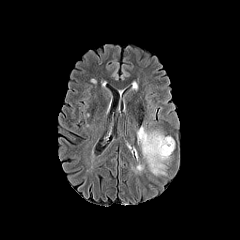
FLAIR MR image.
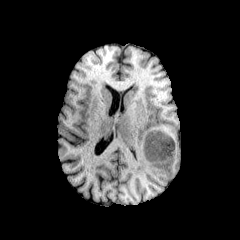
T1-weighted magnetic resonance.
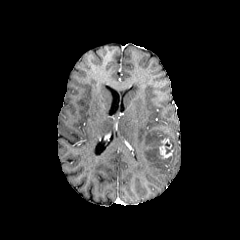
Post-contrast T1-weighted MR image of the same slice.
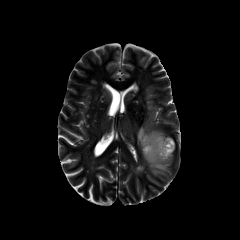
T2-weighted MR.
Head; Image size 240x240
edema: <bbox>137, 122, 174, 175</bbox> | enhancing tumor: <bbox>157, 139, 173, 157</bbox>